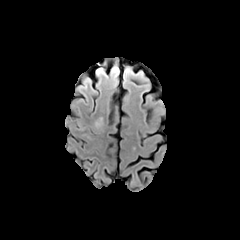
FLAIR MR.
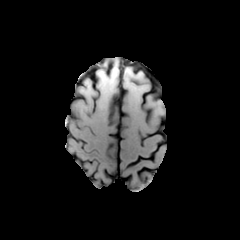
T1-weighted magnetic resonance.
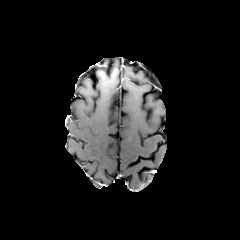
Same slice, post-contrast T1-weighted MR image.
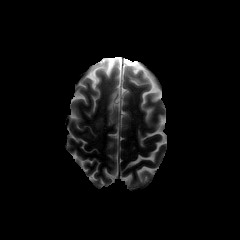
T2-weighted MR image.
Head; Image size 240x240
Findings:
• edema: (96,64,117,82)